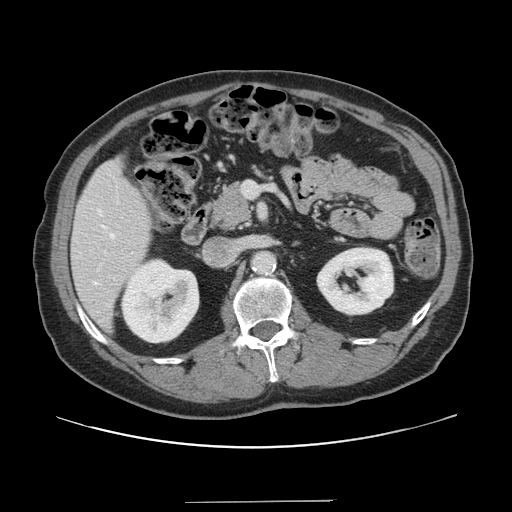 Image size 512x512; CT

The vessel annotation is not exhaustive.
{
  "hepatic_vessel": [
    {"x1": 243, "y1": 181, "x2": 257, "y2": 196},
    {"x1": 104, "y1": 250, "x2": 105, "y2": 253},
    {"x1": 99, "y1": 210, "x2": 100, "y2": 214},
    {"x1": 94, "y1": 282, "x2": 97, "y2": 284},
    {"x1": 109, "y1": 233, "x2": 114, "y2": 238}
  ]
}